Image size 240x240.
FLAIR MR image.
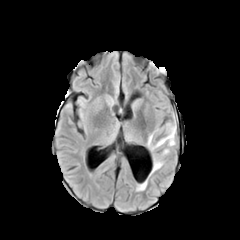
T1-weighted MRI.
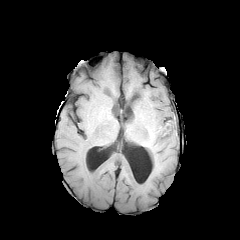
Post-contrast T1-weighted MR image.
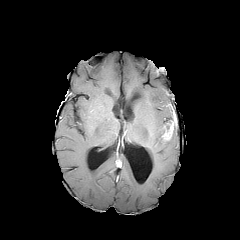
T2-weighted magnetic resonance.
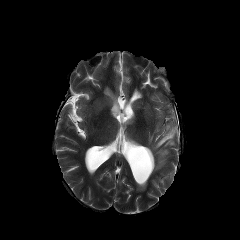
<segmentation>
  <edema>x1=136 y1=180 x2=147 y2=191, x1=147 y1=125 x2=176 y2=175</edema>
  <enhancing_tumor>x1=162 y1=121 x2=175 y2=140</enhancing_tumor>
</segmentation>